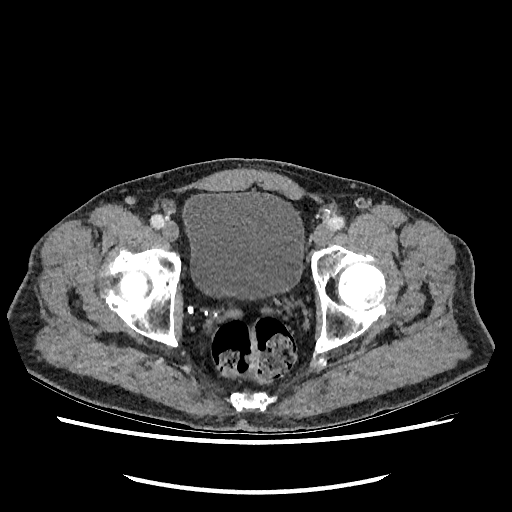

CT slice | Lower abdomen
<segmentation>
  <urinary_bladder>[182, 190, 304, 299]</urinary_bladder>
</segmentation>